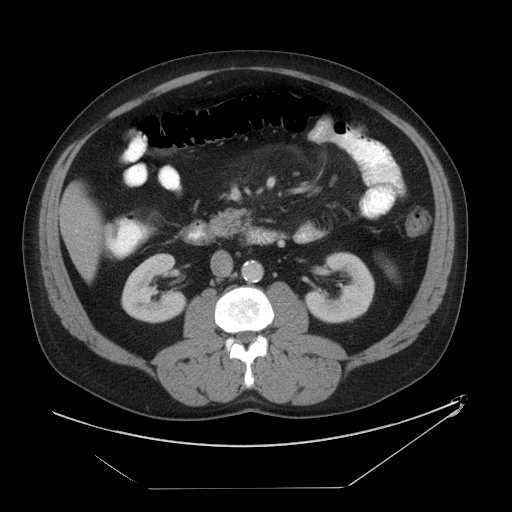 CT scan slice
Spleen = bbox(379, 257, 399, 278).